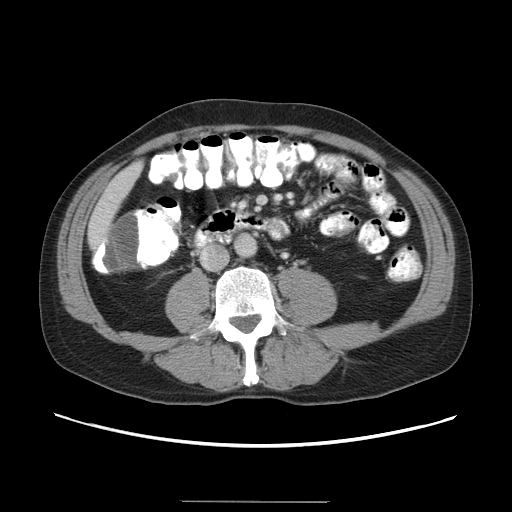 CT image

The colon tumor lies within <bbox>102, 214, 139, 271</bbox>.